FLAIR magnetic resonance.
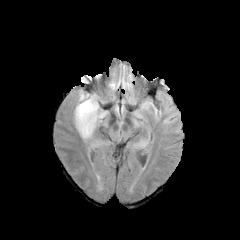
T1-weighted magnetic resonance.
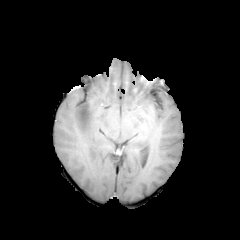
Post-contrast T1-weighted MR image.
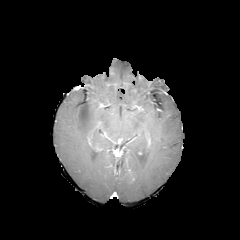
T2-weighted magnetic resonance.
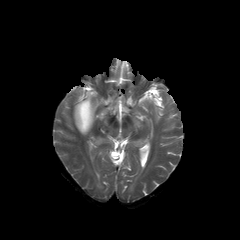
Brain
{"edema": ["region(142, 99, 155, 109)", "region(72, 91, 106, 138)"], "non-enhancing_tumor_core": ["region(80, 101, 89, 129)"]}